Medial temporal lobe. Slice 25 of 36. MRI slice.
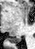 The posterior hippocampus lies within x1=10, y1=38, x2=21, y2=42.